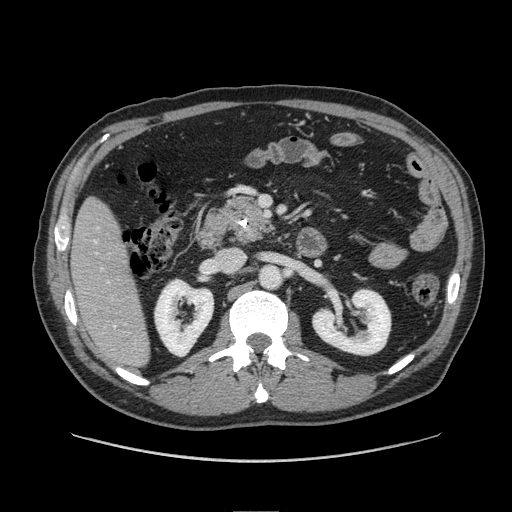 CT
pancreas:
  - [205, 193, 276, 246]
pancreatic_tumor:
  - [238, 226, 261, 239]